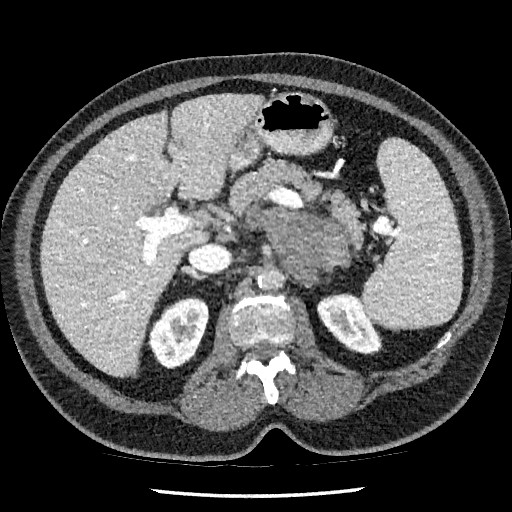

Image size 512x512 | Abdomen | CT scan slice
2 kidney regions appear at l=150, t=299, r=207, b=367; l=318, t=295, r=379, b=352. The liver is at l=42, t=94, r=264, b=376. The focal liver lesion appears at l=176, t=139, r=183, b=150.